Image size 240x240 | Brain
FLAIR magnetic resonance.
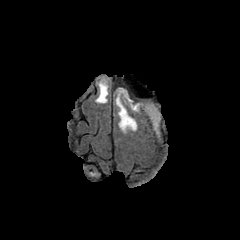
T1-weighted MR.
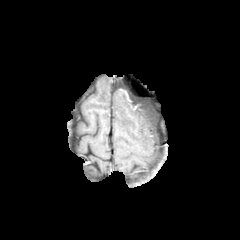
Post-contrast T1-weighted MRI.
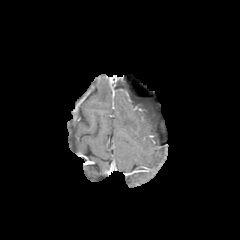
T2-weighted MR.
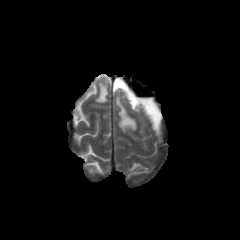
The non-enhancing tumor core is bounded by rect(128, 98, 158, 122). 3 edema regions are bounded by rect(115, 87, 146, 133); rect(149, 115, 158, 129); rect(94, 77, 110, 103).